Computed tomography, Field of view 385x385 mm

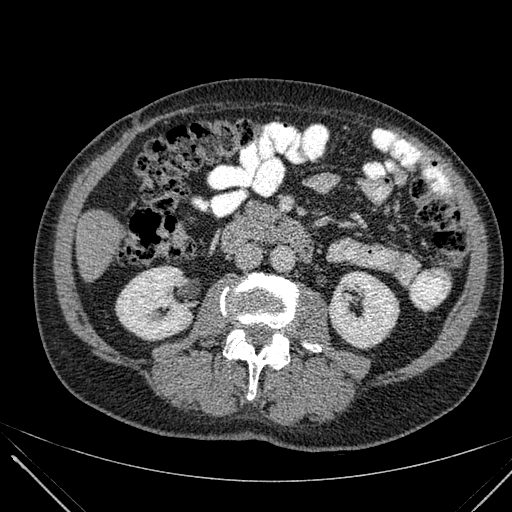
2 kidney regions are bounded by box=[330, 272, 398, 347]; box=[116, 267, 191, 338]. The liver lies within box=[76, 209, 124, 281].